CT
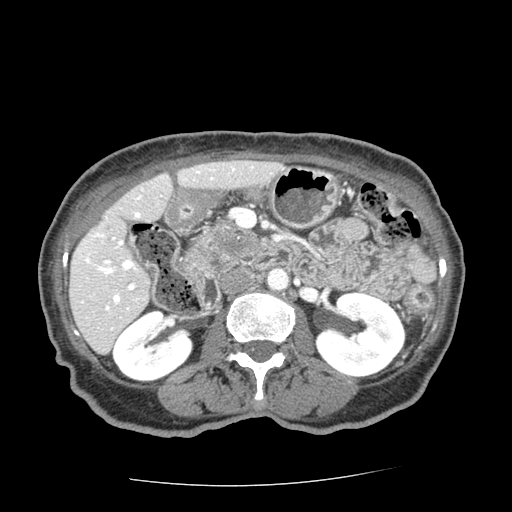 Pancreatic tumor = box=[211, 223, 260, 258].
Pancreas = box=[192, 219, 261, 273].